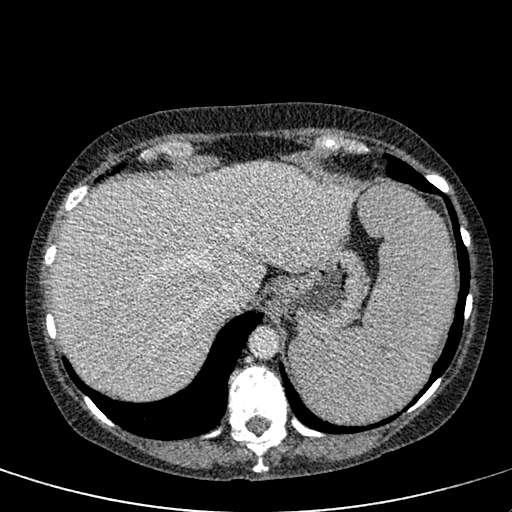 CT
The liver lies within x1=55 y1=163 x2=355 y2=399.